CT slice | Field of view 373x373 mm

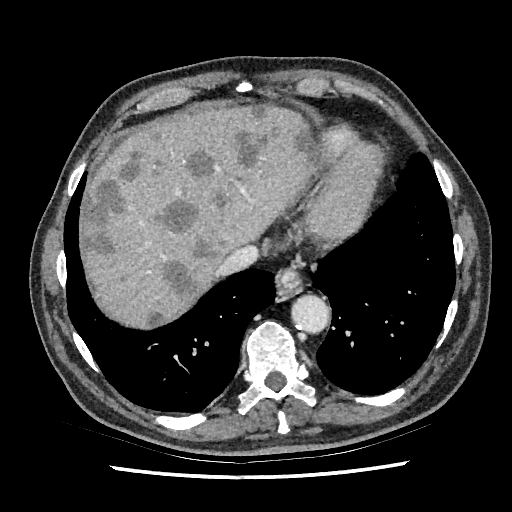 The liver is located at {"x1": 82, "y1": 104, "x2": 314, "y2": 326}. 14 focal liver lesion regions are located at {"x1": 119, "y1": 275, "x2": 127, "y2": 282}, {"x1": 187, "y1": 150, "x2": 213, "y2": 178}, {"x1": 194, "y1": 240, "x2": 216, "y2": 258}, {"x1": 150, "y1": 132, "x2": 161, "y2": 142}, {"x1": 294, "y1": 127, "x2": 315, "y2": 171}, {"x1": 210, "y1": 188, "x2": 226, "y2": 208}, {"x1": 252, "y1": 106, "x2": 265, "y2": 117}, {"x1": 147, "y1": 312, "x2": 161, "y2": 325}, {"x1": 236, "y1": 131, "x2": 277, "y2": 168}, {"x1": 162, "y1": 260, "x2": 201, "y2": 301}, {"x1": 121, "y1": 149, "x2": 141, "y2": 181}, {"x1": 219, "y1": 238, "x2": 226, "y2": 245}, {"x1": 155, "y1": 201, "x2": 201, "y2": 231}, {"x1": 83, "y1": 179, "x2": 123, "y2": 254}.